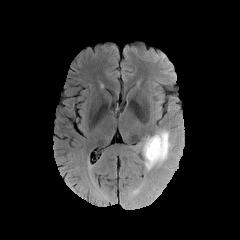
FLAIR MR image.
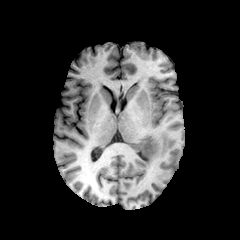
T1-weighted MR image.
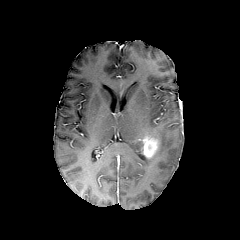
Same slice, post-contrast T1-weighted MR image.
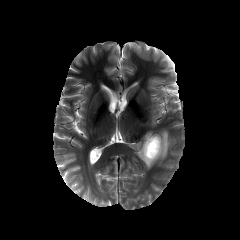
Same slice, T2-weighted MR image.
enhancing tumor: box=[142, 136, 157, 158] | edema: box=[143, 129, 174, 170]